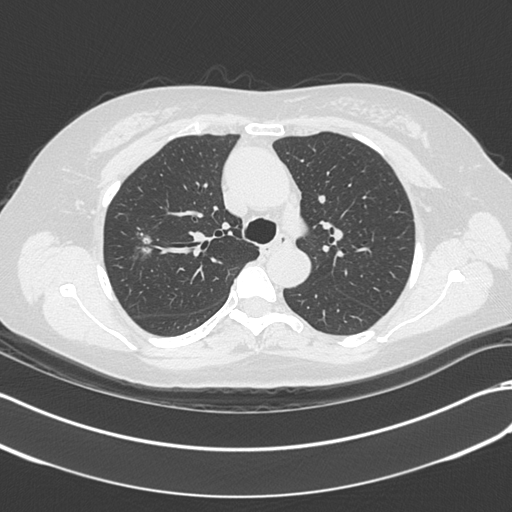 CT scan slice
Findings:
- lung tumor: (x1=129, y1=234, x2=153, y2=261)